Image size 512x512 | CT

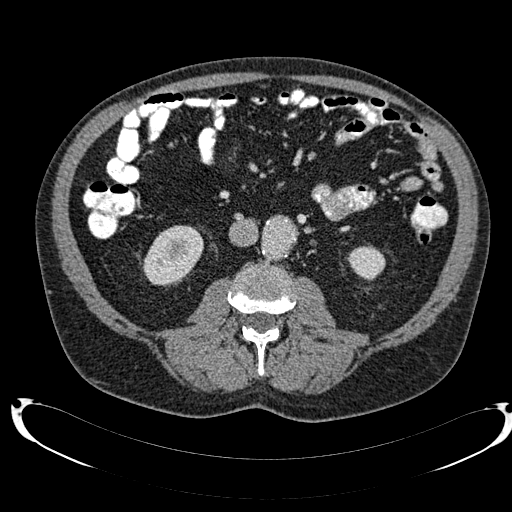 2 kidney regions are bounded by (348, 246, 385, 280), (143, 225, 203, 285).